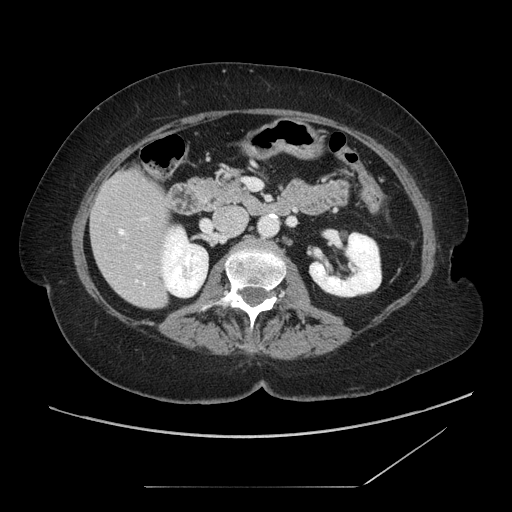

Image size 512x512 | CT slice
pancreas:
  - 218 167 241 190